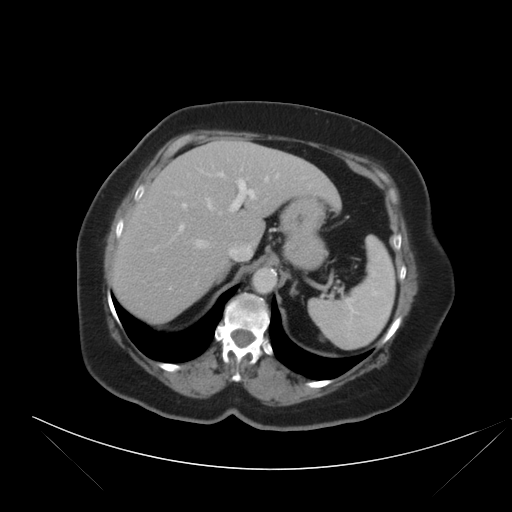
Computed tomography. Liver. 512x512 px. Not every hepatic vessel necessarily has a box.
Largest 15 of 16 hepatic vessel regions — left=171, top=234, right=177, bottom=240; left=309, top=186, right=310, bottom=187; left=206, top=199, right=212, bottom=209; left=174, top=192, right=177, bottom=194; left=230, top=177, right=255, bottom=211; left=182, top=203, right=186, bottom=208; left=303, top=177, right=305, bottom=178; left=217, top=172, right=224, bottom=176; left=178, top=224, right=183, bottom=233; left=188, top=174, right=189, bottom=175; left=198, top=169, right=202, bottom=170; left=265, top=177, right=268, bottom=181; left=204, top=173, right=212, bottom=175; left=229, top=248, right=235, bottom=253; left=195, top=240, right=207, bottom=247.